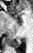
Image size 33x53. MR.

Segmented structures:
* posterior hippocampus: box=[8, 38, 21, 47]